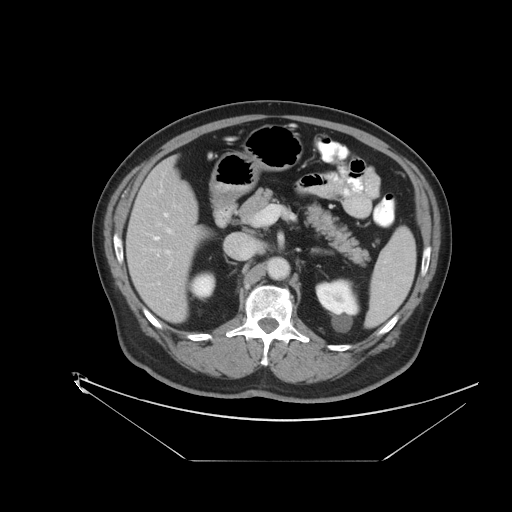 Abdomen; CT image

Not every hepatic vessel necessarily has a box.
5 hepatic vessel regions appear at {"x1": 153, "y1": 250, "x2": 159, "y2": 255}, {"x1": 154, "y1": 236, "x2": 159, "y2": 239}, {"x1": 167, "y1": 229, "x2": 171, "y2": 232}, {"x1": 166, "y1": 250, "x2": 169, "y2": 253}, {"x1": 164, "y1": 213, "x2": 167, "y2": 216}.